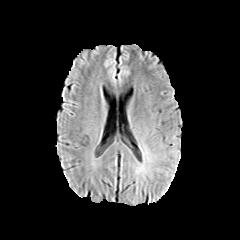
FLAIR magnetic resonance.
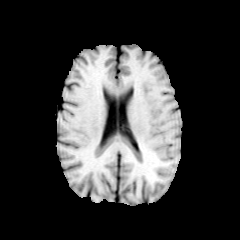
T1-weighted MR image of the same slice.
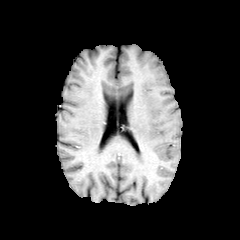
Post-contrast T1-weighted MRI of the same slice.
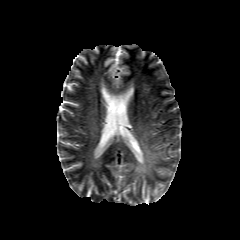
T2-weighted magnetic resonance of the same slice.
Image size 240x240. Brain.
The edema is located at bbox(142, 152, 149, 161).